Abdomen | CT

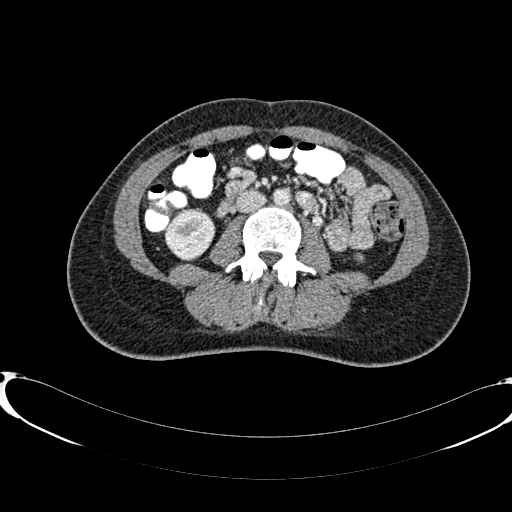
The kidney is at box(166, 212, 213, 257).